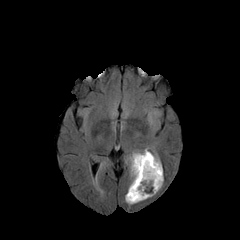
FLAIR magnetic resonance.
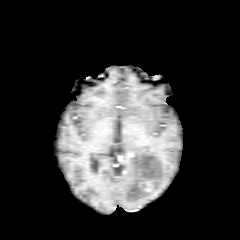
T1-weighted MRI.
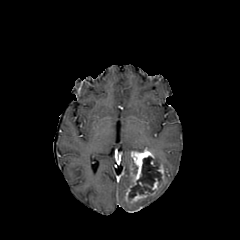
Same slice, post-contrast T1-weighted MR.
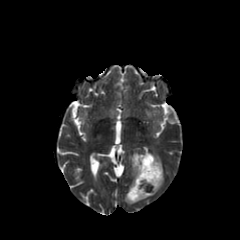
T2-weighted MRI.
Edema at 145:146:162:168, 127:157:136:178.
Non-enhancing tumor core at 128:156:161:200.
Enhancing tumor at 151:178:158:190, 126:148:155:203.